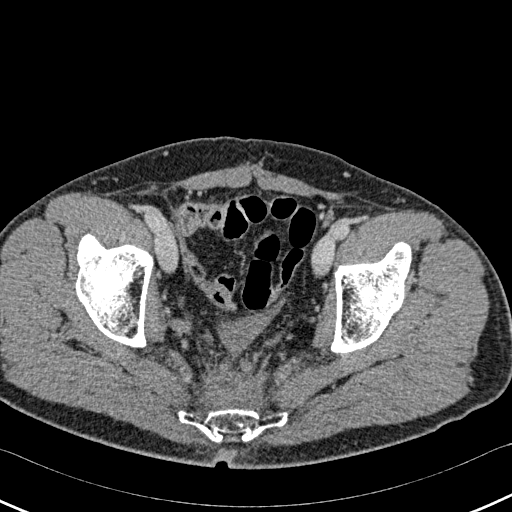

CT. bone: [76, 234, 152, 346], [331, 242, 410, 352], [178, 409, 287, 441]